Slice 117/174 | Abdomen | Image size 512x512 | Computed tomography
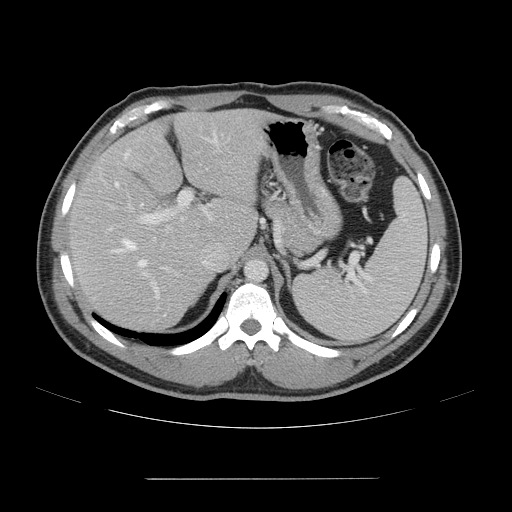
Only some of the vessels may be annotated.
Annotated regions:
* hepatic vessel (top 15 of 19): [x1=200, y1=132, x2=216, y2=142], [x1=203, y1=206, x2=212, y2=219], [x1=163, y1=267, x2=169, y2=270], [x1=110, y1=206, x2=113, y2=208], [x1=143, y1=273, x2=147, y2=275], [x1=115, y1=182, x2=118, y2=186], [x1=123, y1=239, x2=135, y2=249], [x1=102, y1=179, x2=105, y2=182], [x1=124, y1=150, x2=130, y2=159], [x1=139, y1=260, x2=145, y2=266], [x1=152, y1=281, x2=158, y2=297], [x1=178, y1=191, x2=191, y2=206], [x1=110, y1=249, x2=122, y2=252], [x1=142, y1=211, x2=175, y2=223], [x1=128, y1=206, x2=131, y2=208]